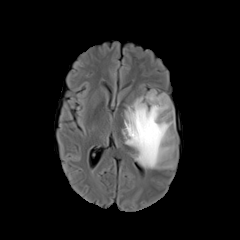
FLAIR magnetic resonance.
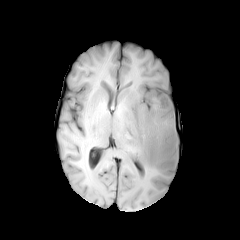
T1-weighted MRI.
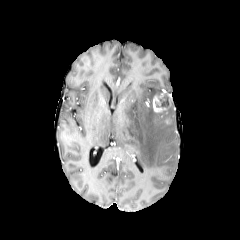
Post-contrast T1-weighted MR image.
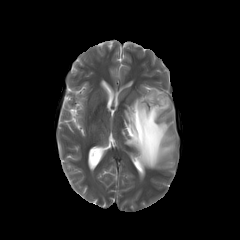
Same slice, T2-weighted MR image.
Brain.
edema: bbox=[121, 85, 178, 171] | enhancing tumor: bbox=[153, 96, 162, 111] | non-enhancing tumor core: bbox=[151, 91, 174, 113]